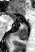

Hippocampus | MR
Annotated regions:
- posterior hippocampus: 12 22 27 40
- anterior hippocampus: 8 12 14 18